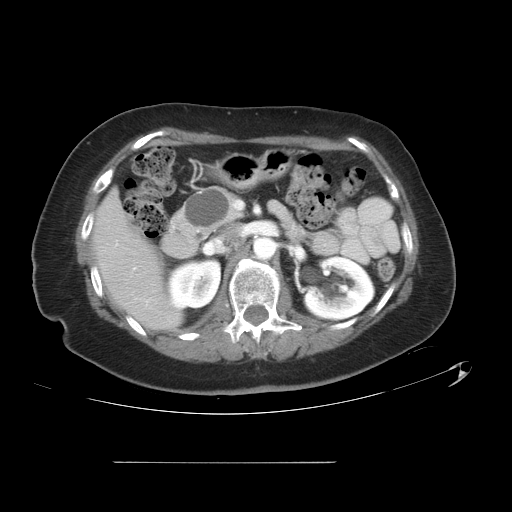

Image size 512x512 | Abdomen | CT slice

pancreas:
  - 170, 187, 242, 239
  - 267, 200, 306, 241
pancreatic_tumor:
  - 185, 191, 228, 226